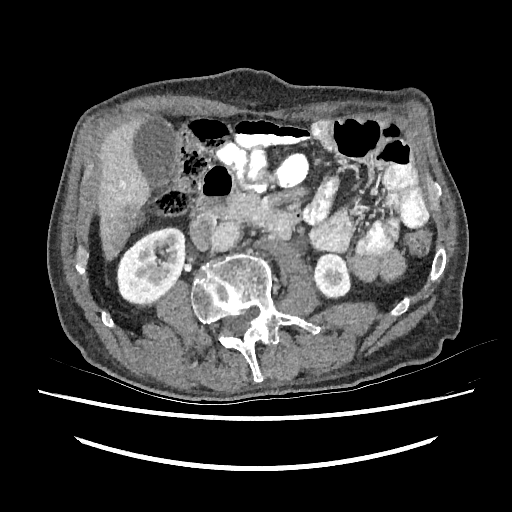
512x512 px. Liver. CT slice. Liver = (left=97, top=113, right=149, bottom=259).
Kidney = (left=118, top=229, right=184, bottom=303), (left=314, top=254, right=349, bottom=296).
Hepatic lesion = (left=112, top=205, right=136, bottom=248).